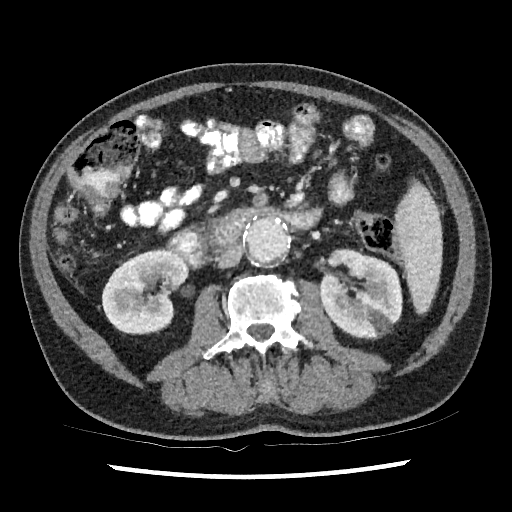

Abdomen, CT image

Annotated regions:
* kidney: (102, 250, 187, 333), (320, 250, 401, 337)